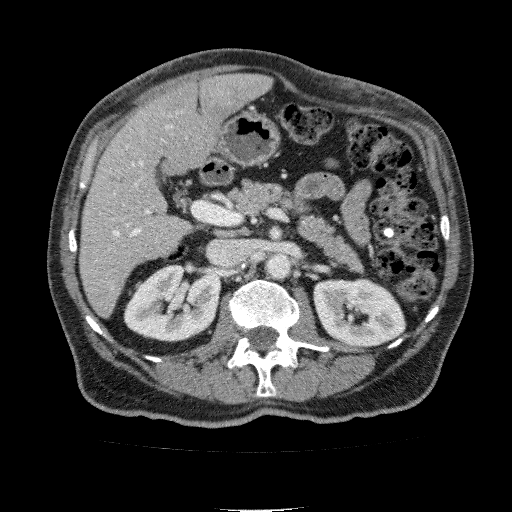
512x512 px, CT scan slice
Annotated regions:
* liver: (81, 74, 272, 317)
* kidney: (125, 266, 219, 340), (314, 280, 404, 345)